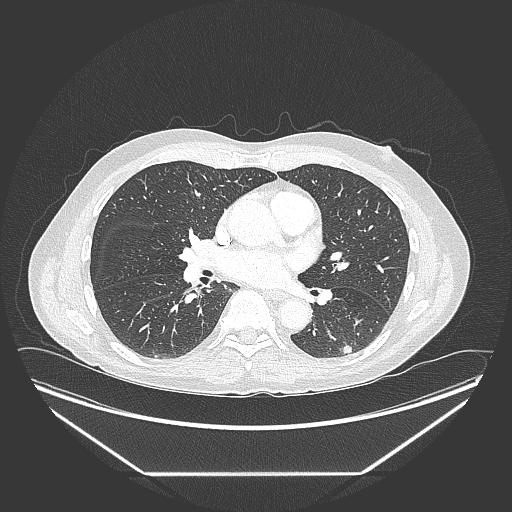 CT image, Image size 512x512, Thorax

{"lung_tumor": ["bbox(339, 341, 353, 355)"]}